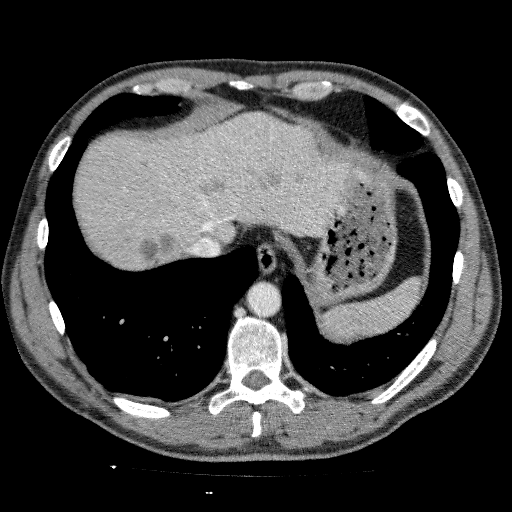 CT scan slice
Liver — 75:112:346:270.
Hepatic lesion — 292:171:303:182, 139:160:147:167, 244:166:282:190, 137:231:185:267, 198:179:226:196.